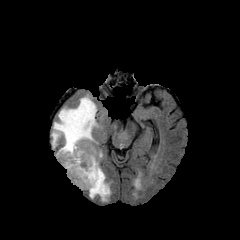
FLAIR MRI.
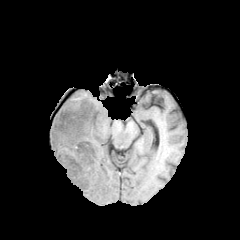
T1-weighted magnetic resonance of the same slice.
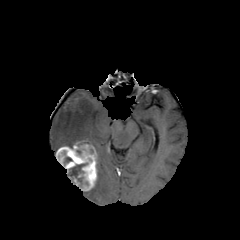
Post-contrast T1-weighted MR.
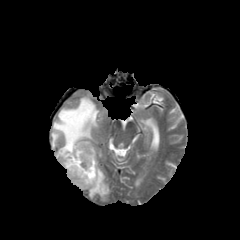
T2-weighted magnetic resonance of the same slice.
Brain.
The enhancing tumor is located at 55:141:97:190. The non-enhancing tumor core appears at 69:164:85:177. 2 edema regions are located at 51:95:100:148, 88:150:111:201.